240x240 px
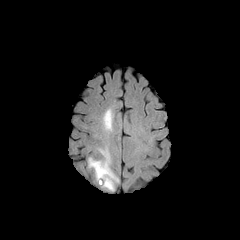
FLAIR MR.
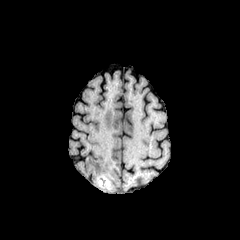
Same slice, T1-weighted MR image.
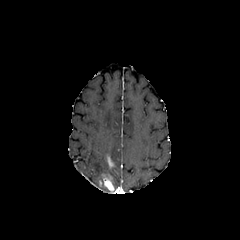
Post-contrast T1-weighted magnetic resonance.
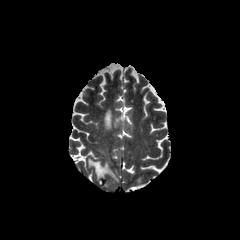
Same slice, T2-weighted magnetic resonance.
enhancing tumor: box=[99, 173, 115, 191]; box=[106, 154, 113, 168] | edema: box=[99, 108, 114, 131]; box=[88, 148, 113, 176]